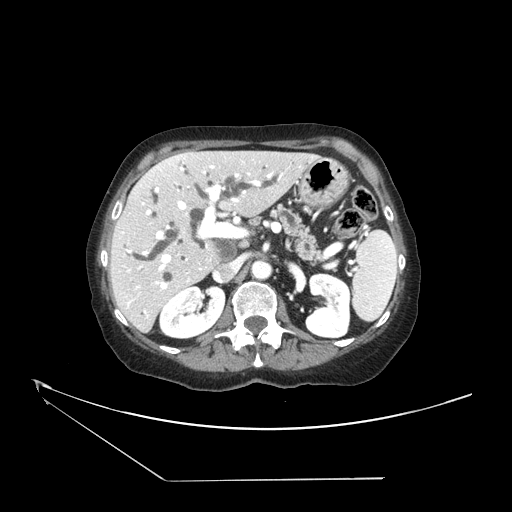 CT scan slice. The pancreas is located at x1=274 y1=208 x2=321 y2=262.